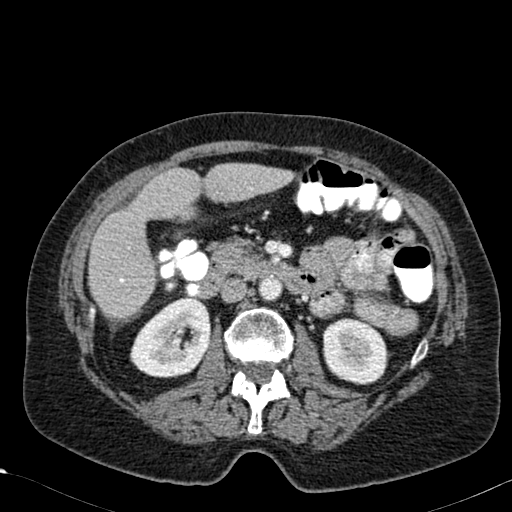 Computed tomography
liver:
  - l=91, t=164, r=292, b=318
kidney:
  - l=324, t=319, r=386, b=383
  - l=131, t=297, r=210, b=376